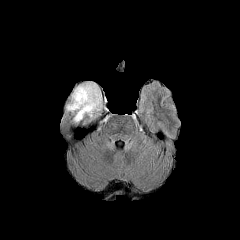
FLAIR MR.
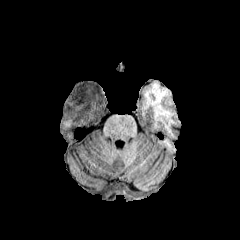
T1-weighted MRI.
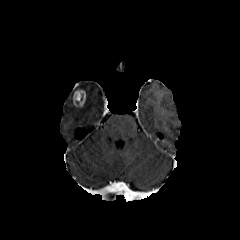
Post-contrast T1-weighted MRI.
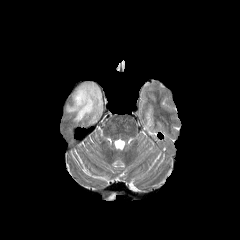
T2-weighted MR image.
Brain, Image size 240x240
The enhancing tumor appears at bbox(72, 89, 85, 108). The edema is located at bbox(66, 81, 102, 122).